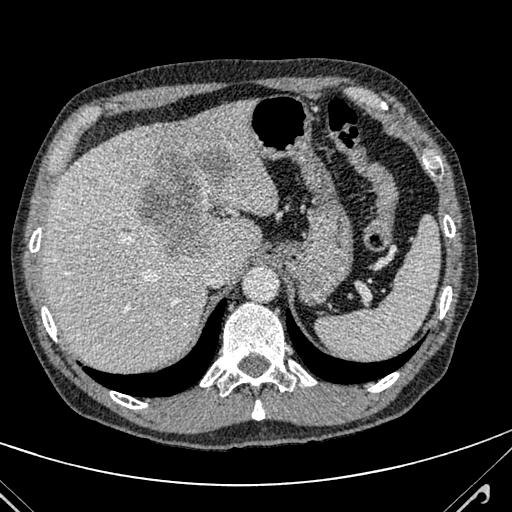 CT | Liver
The liver lesion appears at {"x1": 138, "y1": 142, "x2": 232, "y2": 260}. The liver is located at {"x1": 42, "y1": 101, "x2": 277, "y2": 371}.